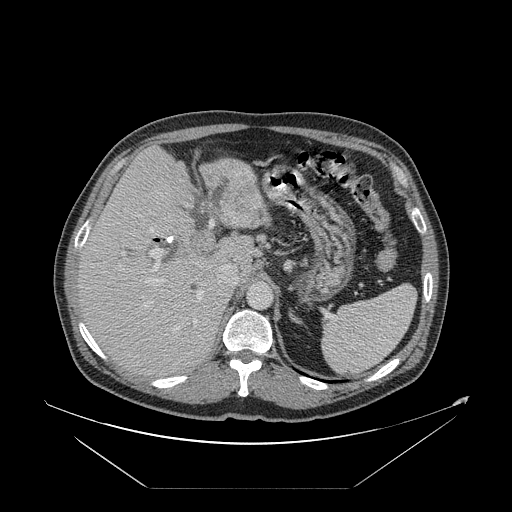 CT image. Abdomen.

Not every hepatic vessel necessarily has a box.
Hepatic vessel: region(194, 320, 197, 324); region(186, 205, 192, 208); region(218, 290, 220, 291); region(217, 264, 238, 284); region(196, 290, 202, 299); region(146, 279, 162, 285); region(173, 328, 177, 332); region(160, 236, 173, 242); region(149, 229, 155, 235); region(118, 264, 120, 266); region(121, 252, 124, 255); region(144, 301, 151, 307); region(211, 218, 213, 227); region(150, 248, 162, 270).
Liver tumor: region(190, 186, 252, 248).